Slice index 34. CT. Field of view 374 mm wide, 2.50 mm slice spacing. Abdomen. 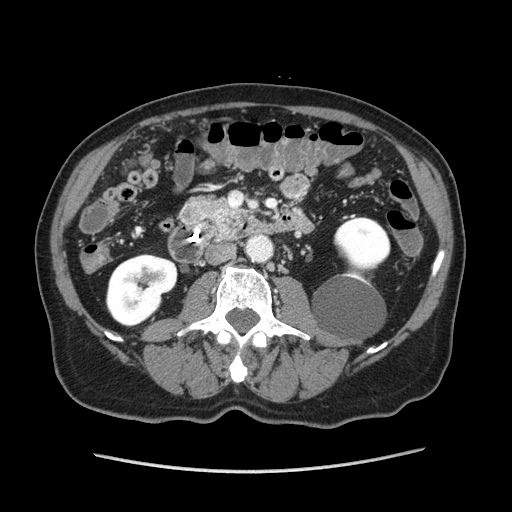
Pancreas: bounding box (left=181, top=197, right=246, bottom=239).
Pancreatic tumor: bounding box (left=214, top=211, right=242, bottom=237).